FLAIR MR image.
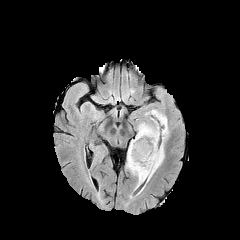
T1-weighted MRI.
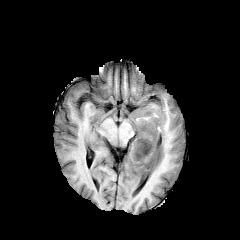
Post-contrast T1-weighted MRI.
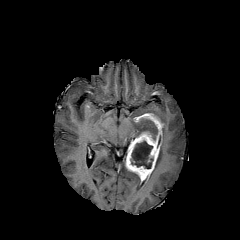
T2-weighted MRI.
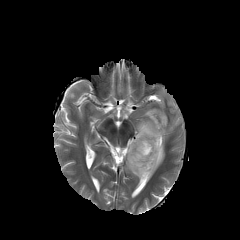
Head, Image size 240x240
Annotated regions:
- edema: (left=135, top=120, right=153, bottom=138), (left=146, top=109, right=168, bottom=183)
- non-enhancing tumor core: (left=146, top=121, right=158, bottom=141), (left=130, top=140, right=153, bottom=168)
- enhancing tumor: (left=126, top=113, right=163, bottom=182)